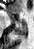 Medial temporal lobe | MRI
{
  "anterior_hippocampus": [
    "21,22,25,23",
    "9,15,14,22"
  ],
  "posterior_hippocampus": [
    "13,24,26,35"
  ]
}